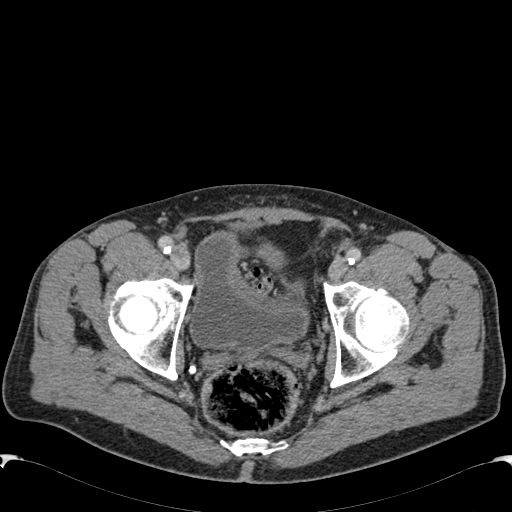

Computed tomography | 512x512
Urinary bladder: bounding box (189,227,309,357).